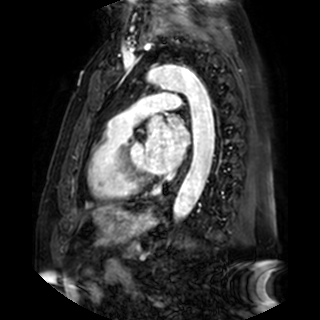 Magnetic resonance. Heart.
Left atrium: (145,117,189,173).